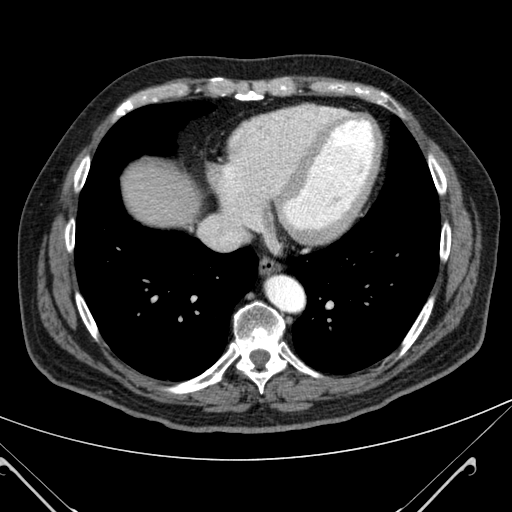 Abdomen, CT slice
The liver is bounded by <box>121,159,202,225</box>.